CT scan slice
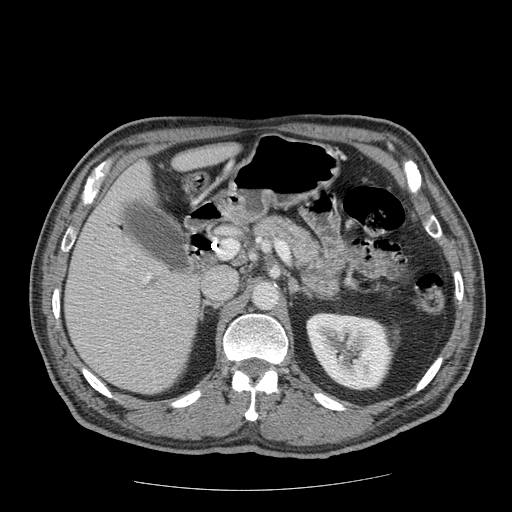 2 pancreas regions are located at x1=250 y1=213 x2=323 y2=269, x1=343 y1=279 x2=360 y2=290.